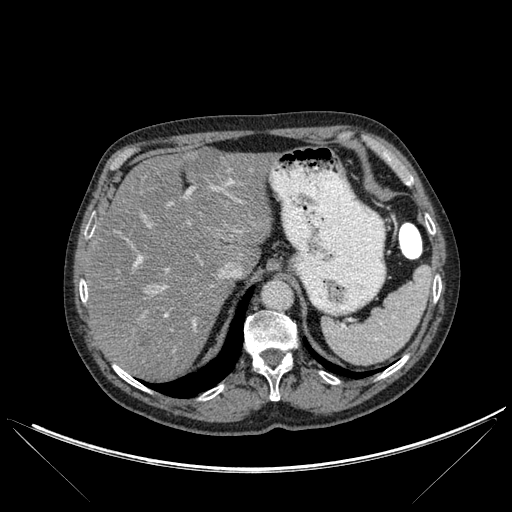
CT

* hepatic lesion: box=[189, 149, 224, 173]; box=[138, 333, 159, 346]
* bone: box=[402, 172, 413, 184]; box=[425, 214, 435, 234]; box=[433, 275, 441, 301]; box=[244, 311, 296, 400]; box=[199, 385, 223, 400]; box=[379, 355, 408, 378]; box=[319, 371, 339, 384]; box=[79, 280, 87, 302]; box=[113, 365, 148, 391]
* lung: box=[145, 287, 253, 397]; box=[304, 339, 378, 378]
* liver: box=[87, 147, 271, 382]